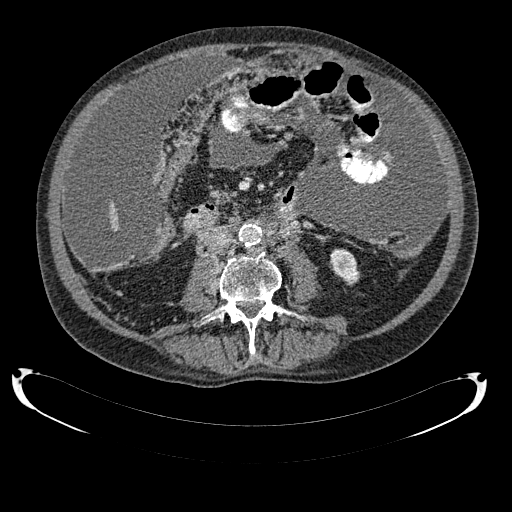 CT image.
Liver: left=109, top=203, right=118, bottom=231.
Kidney: left=331, top=249, right=358, bottom=283.